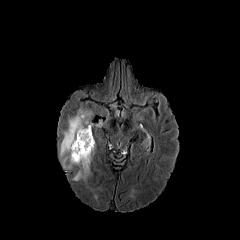
FLAIR MR.
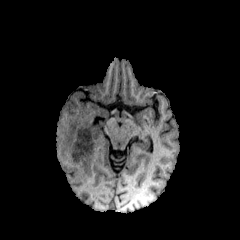
T1-weighted MR.
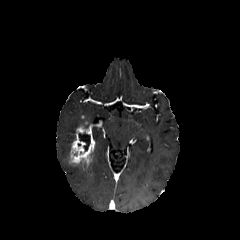
Post-contrast T1-weighted MR image.
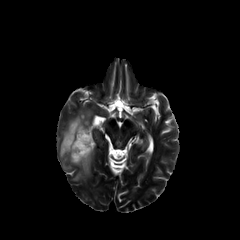
T2-weighted magnetic resonance.
{
  "edema": [
    "58, 104, 95, 181"
  ],
  "enhancing_tumor": [
    "69, 121, 95, 169"
  ],
  "non-enhancing_tumor_core": [
    "78, 132, 90, 150"
  ]
}